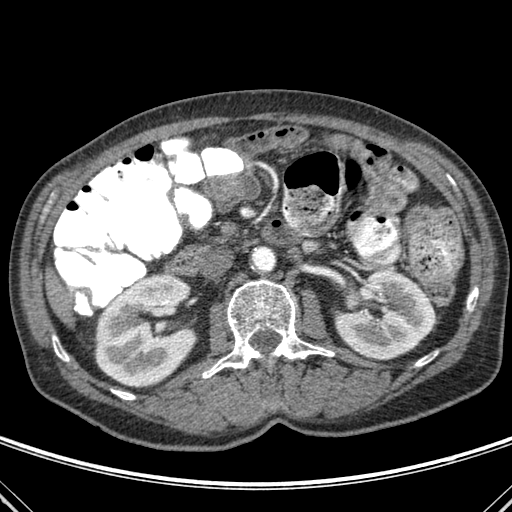
CT scan slice, Image size 512x512, Abdomen

{"kidney": ["336, 270, 434, 358", "96, 275, 194, 386"], "bone": ["467, 287, 478, 310", "415, 352, 437, 366", "111, 389, 135, 399", "241, 208, 249, 217", "52, 335, 68, 361", "202, 279, 334, 378"], "liver": ["46, 268, 72, 327"]}